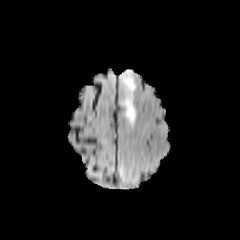
FLAIR MR image.
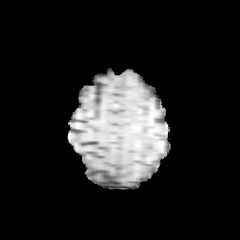
T1-weighted MR image.
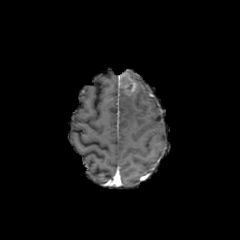
Post-contrast T1-weighted MR.
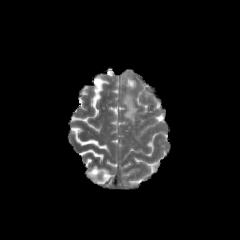
Same slice, T2-weighted MR image.
Brain
Edema at x1=120, y1=92, x2=137, y2=122.
Enhancing tumor at x1=120, y1=70, x2=137, y2=95.